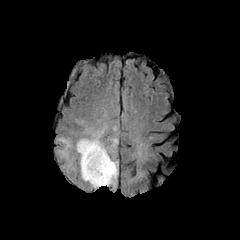
FLAIR MR.
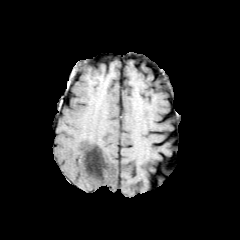
T1-weighted MRI.
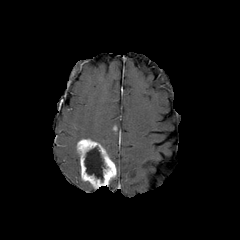
Post-contrast T1-weighted magnetic resonance of the same slice.
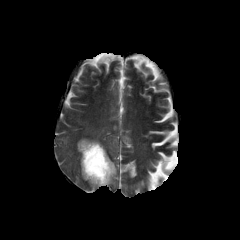
T2-weighted MRI.
Edema: bounding box [55, 108, 120, 190].
Non-enhancing tumor core: bounding box [84, 146, 106, 182].
Enhancing tumor: bounding box [77, 139, 117, 187].